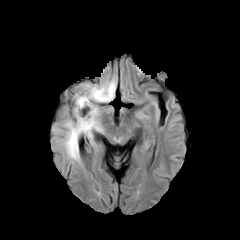
FLAIR MRI.
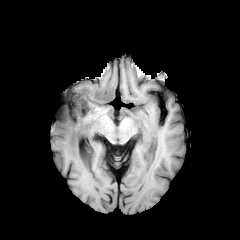
T1-weighted MR image of the same slice.
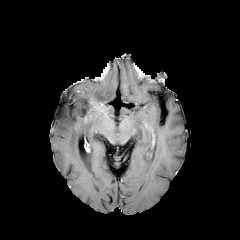
Post-contrast T1-weighted MR.
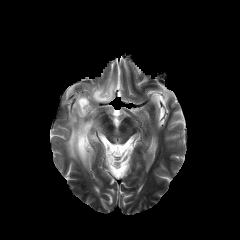
T2-weighted MR image.
Head
The edema appears at [52, 77, 116, 165].